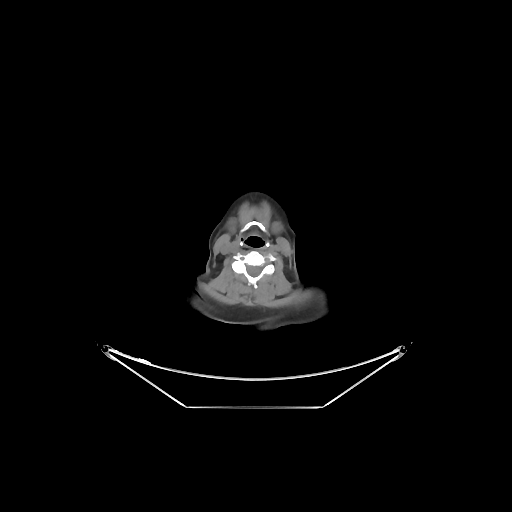
Image size 512x512. CT.

The bone lies within (x1=232, y1=251, x2=275, y2=287).